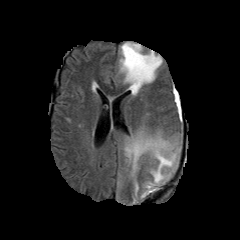
FLAIR MR.
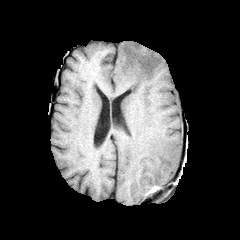
T1-weighted magnetic resonance.
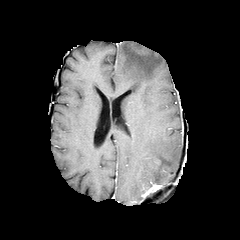
Same slice, post-contrast T1-weighted magnetic resonance.
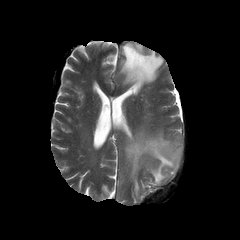
T2-weighted MR.
Image size 240x240
Non-enhancing tumor core — <box>141,184,160,197</box>, <box>126,48,155,77</box>.
Edema — <box>119,42,163,95</box>, <box>134,179,139,196</box>, <box>124,133,180,188</box>.